Slice index 59 | Brain
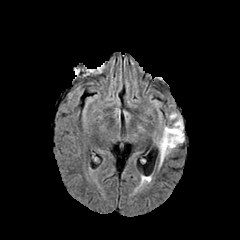
FLAIR MR image.
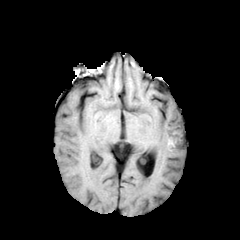
T1-weighted MR of the same slice.
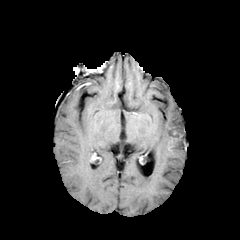
Post-contrast T1-weighted MR.
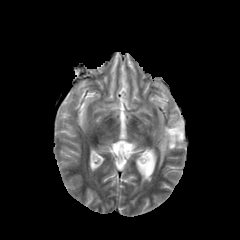
T2-weighted MRI.
Findings:
- edema: rect(157, 112, 184, 164)